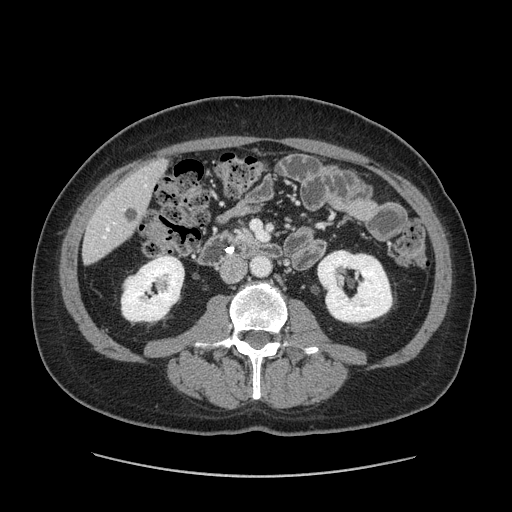
Image size 512x512, CT image
* pancreas: bbox(236, 232, 253, 245)